Brain; Field of view 240x240 mm
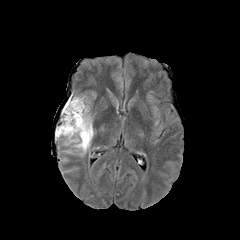
FLAIR MRI.
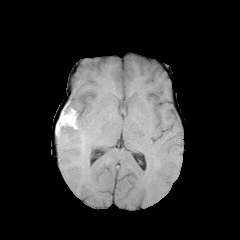
T1-weighted magnetic resonance of the same slice.
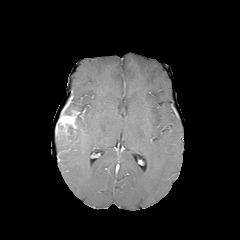
Same slice, post-contrast T1-weighted MR image.
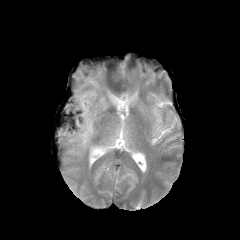
Same slice, T2-weighted MR.
The edema is bounded by bbox=[55, 91, 95, 155]. 2 non-enhancing tumor core regions appear at bbox=[58, 106, 83, 124]; bbox=[58, 124, 75, 135]. The enhancing tumor appears at bbox=[62, 114, 75, 128].